Head
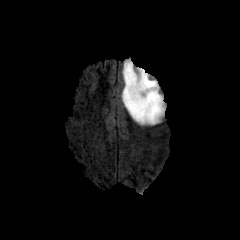
FLAIR MRI.
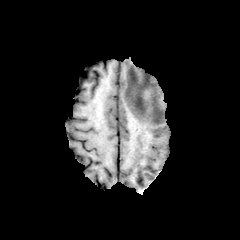
T1-weighted MR image.
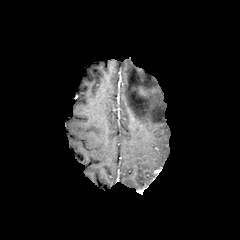
Same slice, post-contrast T1-weighted MRI.
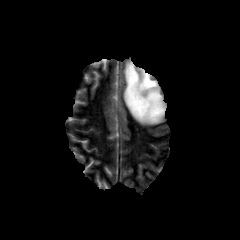
T2-weighted MR.
<segmentation>
  <non-enhancing_tumor_core><box>130,82,146,100</box></non-enhancing_tumor_core>
  <edema><box>121,60,165,125</box></edema>
</segmentation>